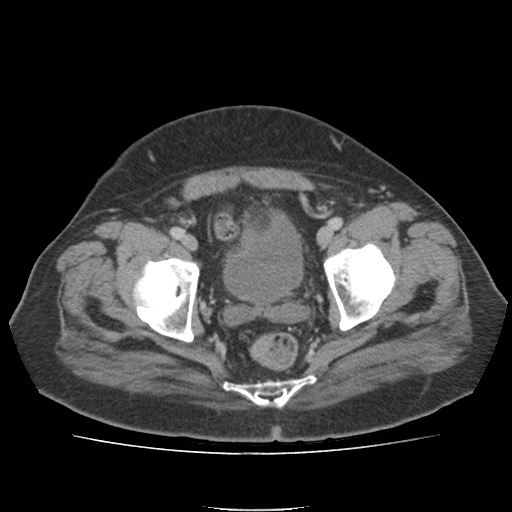 CT
urinary_bladder:
  - 227, 216, 299, 308